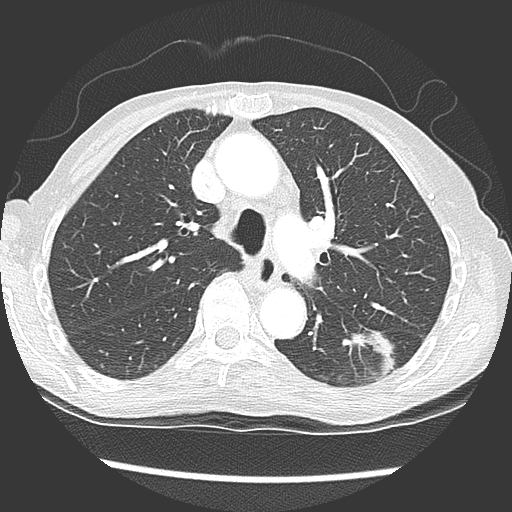 Thorax, Computed tomography

Lung tumor at rect(350, 331, 395, 375).